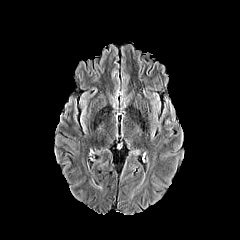
FLAIR MRI.
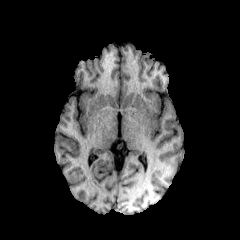
T1-weighted MRI of the same slice.
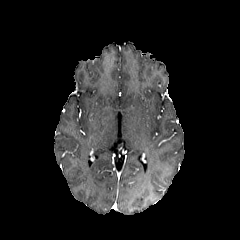
Post-contrast T1-weighted MR image.
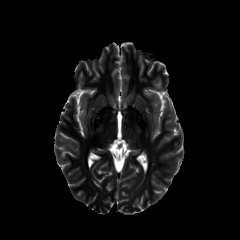
T2-weighted magnetic resonance.
Head
2 edema regions are bounded by 160 99 175 125, 150 98 161 137.